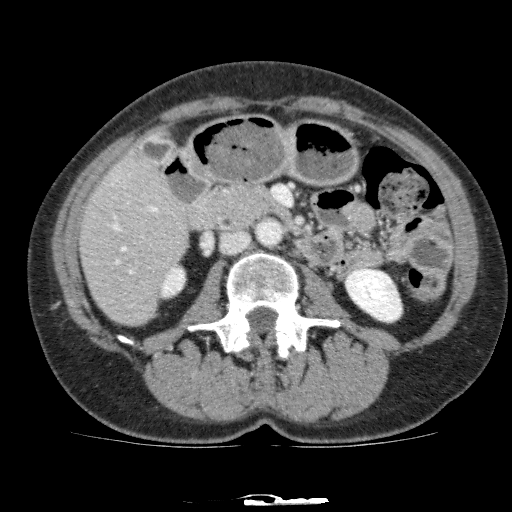
CT image

2 kidney regions appear at {"x1": 161, "y1": 268, "x2": 184, "y2": 296}, {"x1": 346, "y1": 269, "x2": 401, "y2": 320}. The liver is at {"x1": 79, "y1": 148, "x2": 190, "y2": 327}.